CT scan slice; Image width 400 mm; Abdomen
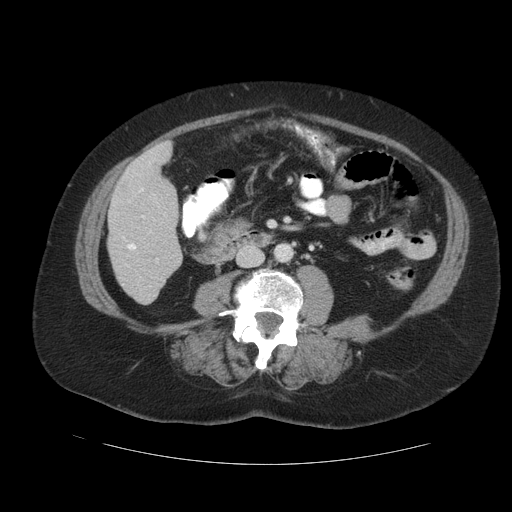 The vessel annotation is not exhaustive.
Hepatic vessel = (x1=128, y1=244, x2=135, y2=248), (x1=141, y1=189, x2=142, y2=190).
Liver tumor = (x1=120, y1=178, x2=142, y2=199).